Slice index 352 | CT image

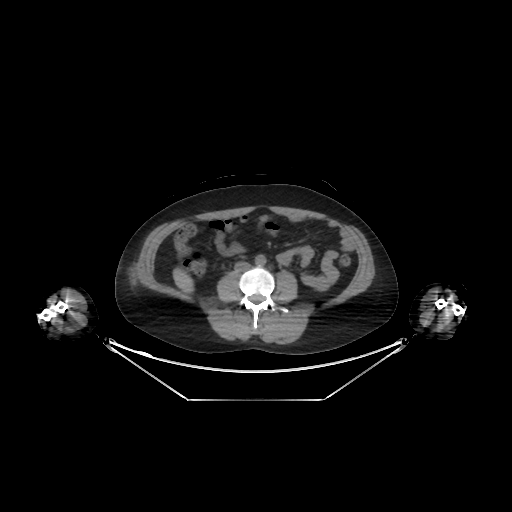
* liver: {"x1": 173, "y1": 268, "x2": 193, "y2": 296}